FLAIR MR.
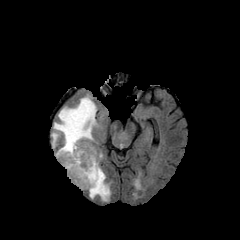
T1-weighted MRI.
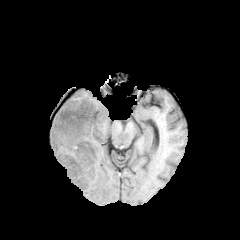
Post-contrast T1-weighted MR.
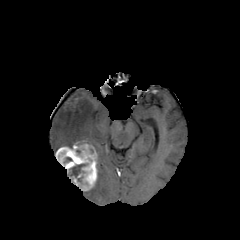
T2-weighted MRI.
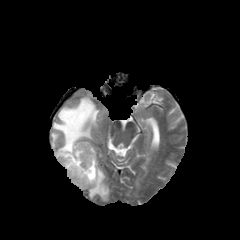
Head
<segmentation>
  <edema>[88,160,110,201], [51,95,99,148]</edema>
  <non-enhancing_tumor_core>[70,164,85,176]</non-enhancing_tumor_core>
  <enhancing_tumor>[55,141,97,190]</enhancing_tumor>
</segmentation>